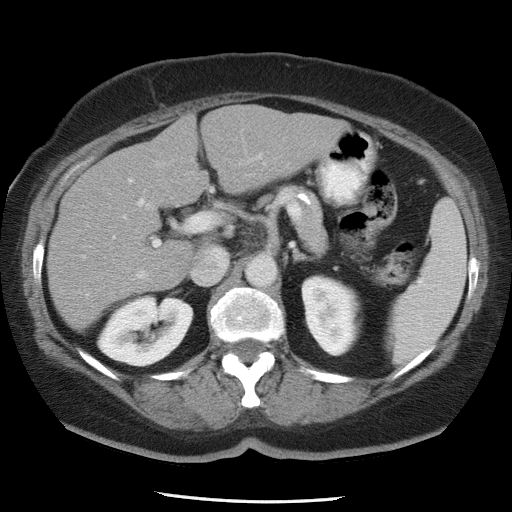

512x512; Computed tomography
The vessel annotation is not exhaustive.
- hepatic vessel: bbox=[139, 199, 142, 203]; bbox=[190, 216, 205, 229]; bbox=[153, 239, 159, 245]